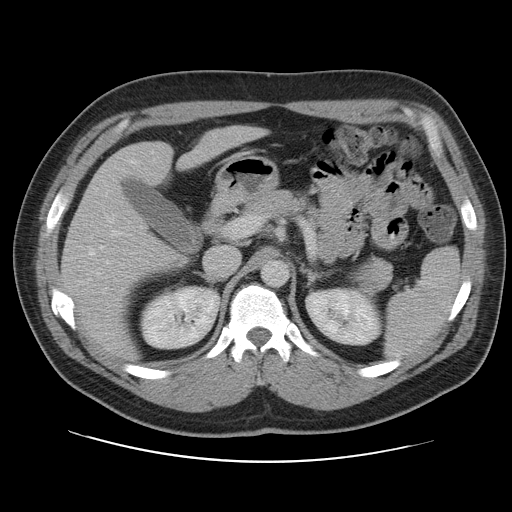
Computed tomography
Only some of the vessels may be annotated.
{
  "hepatic_vessel": [
    "rect(104, 214, 113, 222)",
    "rect(89, 278, 90, 280)",
    "rect(112, 231, 120, 235)",
    "rect(89, 248, 93, 254)"
  ]
}